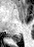 Image size 34x47 | Medial temporal lobe | MRI
Segmented structures:
* posterior hippocampus: <box>13,35,21,42</box>